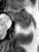
MR image
- anterior hippocampus: 8 8 31 21
- posterior hippocampus: 18 22 30 28